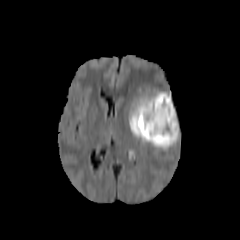
FLAIR magnetic resonance.
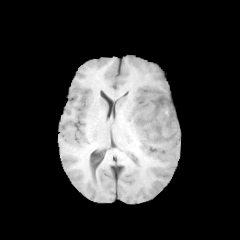
Same slice, T1-weighted MRI.
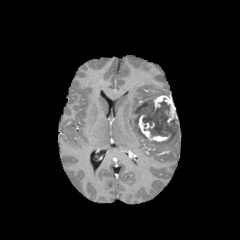
Same slice, post-contrast T1-weighted MR.
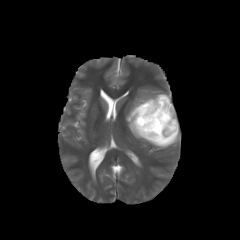
T2-weighted MR image of the same slice.
Findings:
* edema: box(126, 87, 179, 149)
* non-enhancing tumor core: box(136, 100, 177, 136)
* enhancing tumor: box(152, 94, 177, 124); box(138, 114, 170, 141)